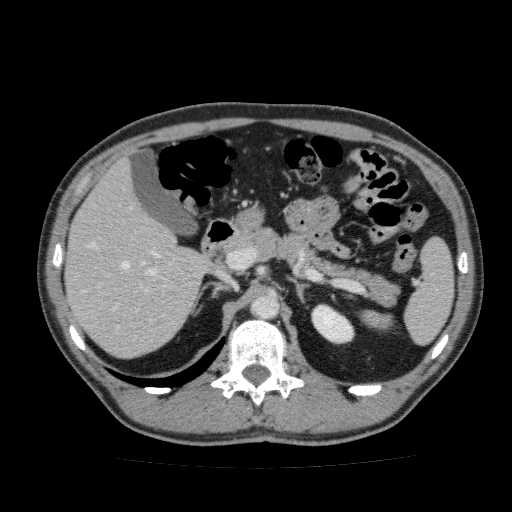
CT image.

<segmentation>
  <kidney>(312, 305, 353, 342)</kidney>
  <liver>(64, 156, 210, 358)</liver>
</segmentation>